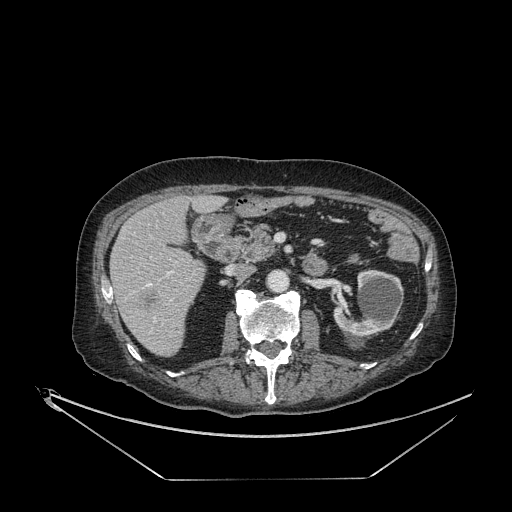 CT slice | 512x512

Kidney: (left=321, top=279, right=393, bottom=336), (left=357, top=270, right=402, bottom=292).
Liver lesion: (left=139, top=290, right=159, bottom=311), (left=123, top=243, right=132, bottom=251).
Liver: (left=110, top=195, right=225, bottom=356).